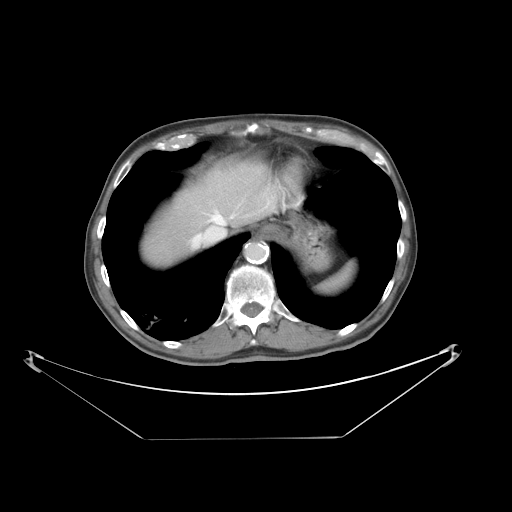

CT image, 512x512
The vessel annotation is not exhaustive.
Findings:
- hepatic vessel: bbox(209, 210, 225, 223); bbox(230, 213, 236, 218); bbox(200, 229, 224, 243)
- liver tumor: bbox(215, 153, 243, 173)